Slice index 40 | CT slice

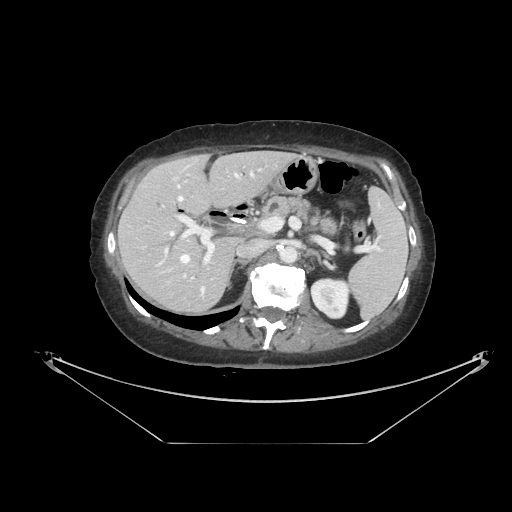 pancreas:
  - bbox(263, 197, 337, 235)